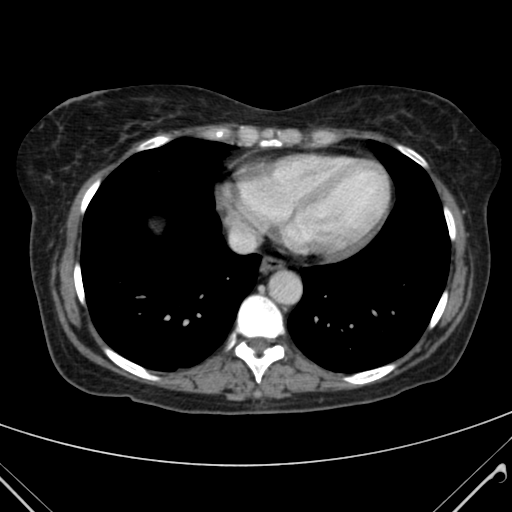
512x512 px. Computed tomography. {"liver": ["(left=144, top=228, right=155, bottom=243)"]}